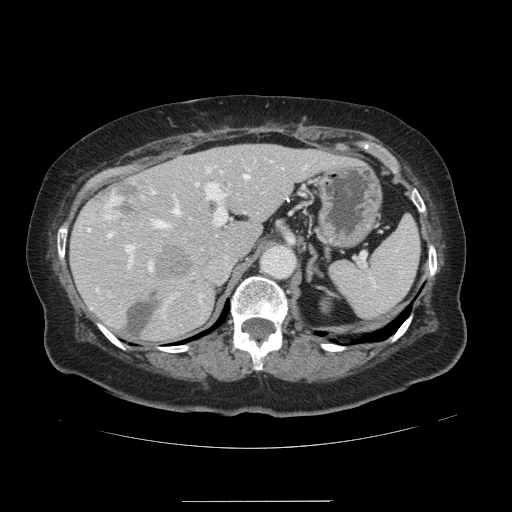

Abdomen. CT scan slice.

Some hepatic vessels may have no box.
3 liver tumor regions are bounded by box(96, 179, 156, 225); box(127, 293, 158, 333); box(157, 245, 191, 276). 13 hepatic vessel regions are located at box(87, 228, 90, 231); box(196, 182, 198, 184); box(148, 262, 152, 270); box(206, 167, 210, 171); box(173, 205, 179, 213); box(244, 173, 248, 178); box(247, 168, 248, 169); box(304, 165, 306, 167); box(107, 233, 111, 236); box(172, 193, 174, 196); box(205, 182, 226, 224); box(125, 244, 133, 267); box(154, 220, 167, 227).